Slice 29/49 | CT slice | Image size 512x512

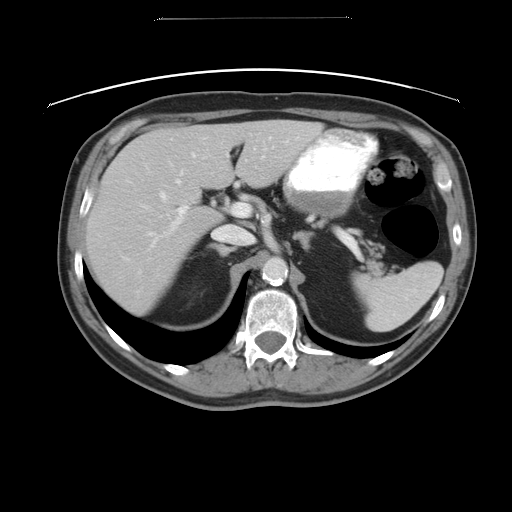
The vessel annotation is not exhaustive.
Hepatic vessel: {"x1": 180, "y1": 171, "x2": 182, "y2": 174}, {"x1": 191, "y1": 198, "x2": 193, "y2": 201}, {"x1": 139, "y1": 270, "x2": 141, "y2": 272}, {"x1": 212, "y1": 226, "x2": 253, "y2": 242}, {"x1": 172, "y1": 205, "x2": 188, "y2": 228}, {"x1": 141, "y1": 205, "x2": 147, "y2": 207}, {"x1": 149, "y1": 231, "x2": 157, "y2": 245}, {"x1": 262, "y1": 155, "x2": 264, "y2": 157}, {"x1": 177, "y1": 179, "x2": 180, "y2": 182}, {"x1": 160, "y1": 191, "x2": 166, "y2": 198}, {"x1": 123, "y1": 256, "x2": 128, "y2": 259}, {"x1": 233, "y1": 203, "x2": 250, "y2": 216}, {"x1": 286, "y1": 139, "x2": 288, "y2": 141}.